FLAIR MR image.
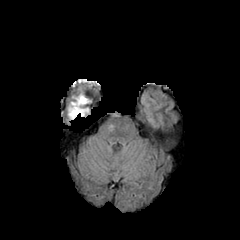
T1-weighted MR.
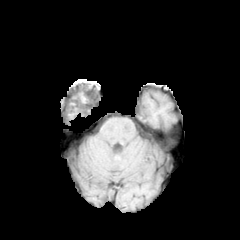
Post-contrast T1-weighted MR.
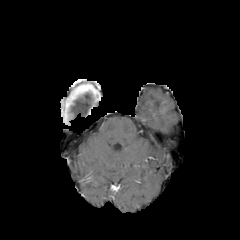
T2-weighted MR image.
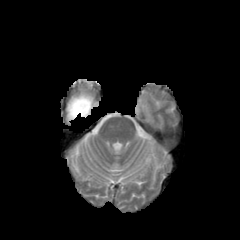
Edema at 67, 89, 86, 117.